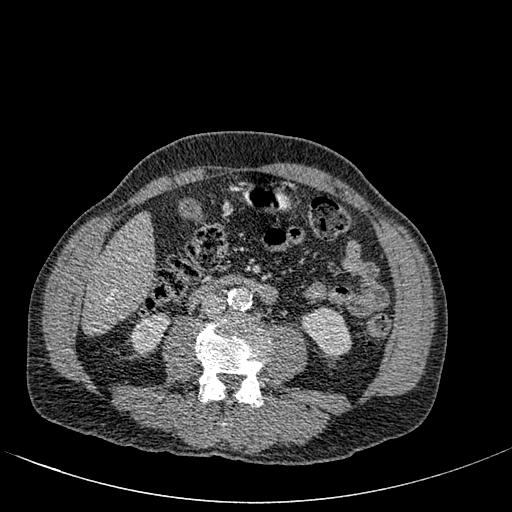 Image size 512x512. CT image.
liver: 82 212 153 334 | kidney: 302 308 351 356, 131 313 169 354